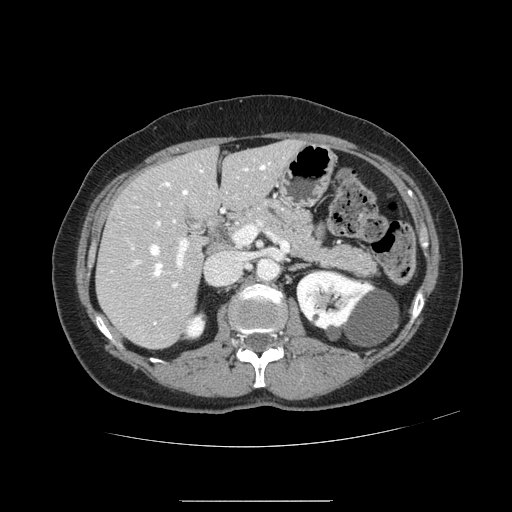
Image size 512x512 | Abdomen | CT slice

Pancreas at (205,198,379,279).